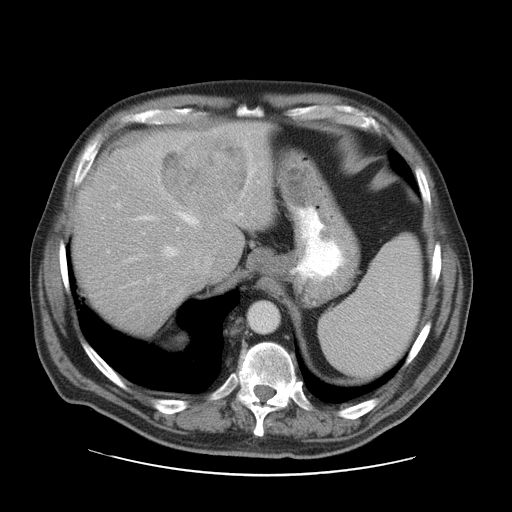
Computed tomography. Abdomen. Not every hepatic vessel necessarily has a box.
<segmentation>
  <liver_tumor>(161,135,248,214)</liver_tumor>
  <hepatic_vessel>(139,216,151,219), (165,247,175,255), (178,212,197,223), (176,227,178,230)</hepatic_vessel>
</segmentation>